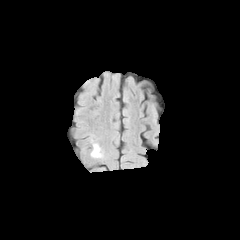
FLAIR MR.
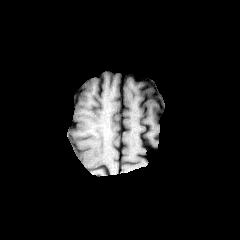
T1-weighted magnetic resonance of the same slice.
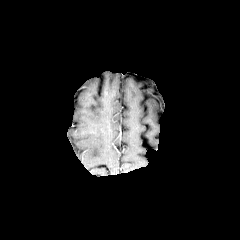
Post-contrast T1-weighted MR.
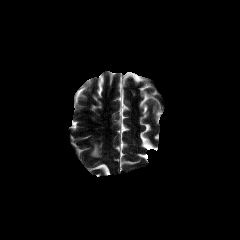
T2-weighted MR image.
<segmentation>
  <edema>92,145,99,156</edema>
</segmentation>